Abdomen. Field of view 335 mm wide, 1.00 mm slice spacing. CT slice.

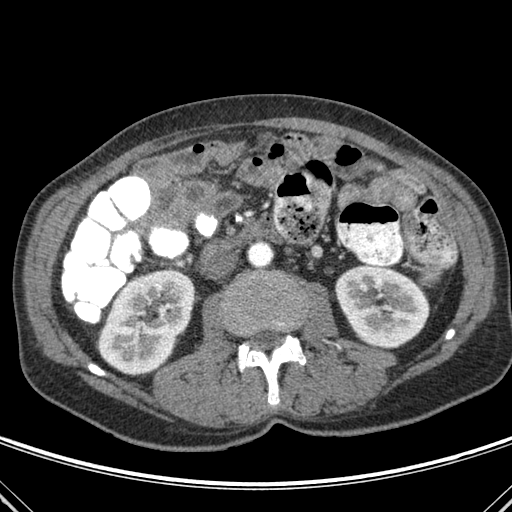

bone: <box>446,329,454,339</box>, <box>88,363,105,375</box>, <box>225,272,301,334</box>, <box>238,335,305,404</box> | kidney: <box>99,274,193,373</box>, <box>336,266,428,346</box>